Slice index 41, Field of view 500x500 mm, 512x512, CT

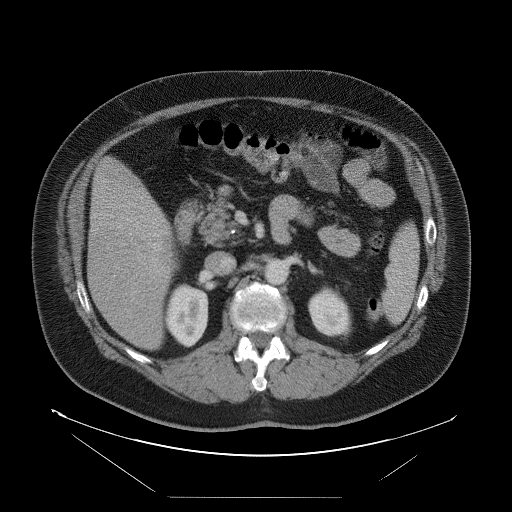

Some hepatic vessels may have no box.
10 hepatic vessel regions are bounded by [x1=138, y1=256, x2=144, y2=258], [x1=153, y1=230, x2=165, y2=236], [x1=151, y1=259, x2=156, y2=261], [x1=133, y1=290, x2=135, y2=292], [x1=153, y1=218, x2=156, y2=220], [x1=123, y1=243, x2=124, y2=245], [x1=118, y1=224, x2=122, y2=228], [x1=150, y1=272, x2=150, y2=275], [x1=162, y1=268, x2=168, y2=271], [x1=144, y1=225, x2=145, y2=226]. The liver tumor appears at [x1=170, y1=249, x2=175, y2=267].